FLAIR MR image.
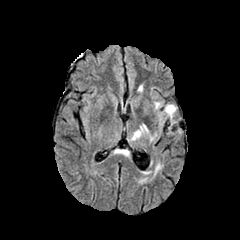
T1-weighted MR.
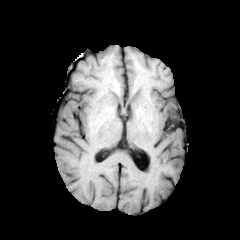
Post-contrast T1-weighted MR.
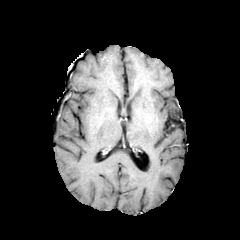
T2-weighted magnetic resonance.
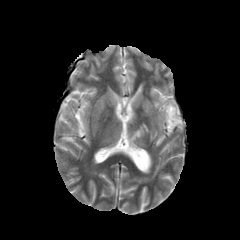
Head; 240x240 px
2 edema regions are bounded by bbox=[154, 102, 178, 132]; bbox=[131, 124, 148, 140].